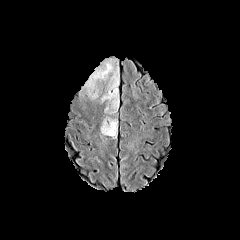
FLAIR MRI.
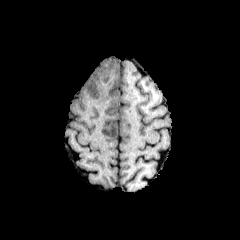
T1-weighted MR image of the same slice.
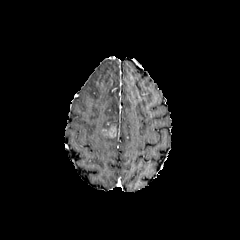
Same slice, post-contrast T1-weighted MRI.
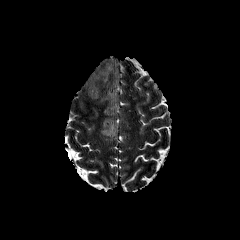
T2-weighted MR.
240x240, Head
<segmentation>
  <enhancing_tumor>x1=102, y1=128, x2=116, y2=137</enhancing_tumor>
  <edema>x1=88, y1=62, x2=119, y2=114</edema>
</segmentation>